FLAIR magnetic resonance.
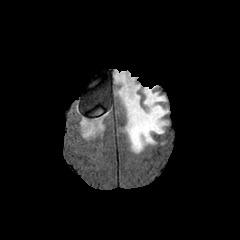
T1-weighted MR.
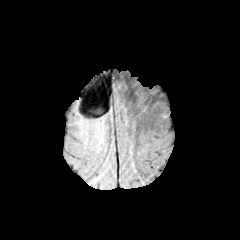
Post-contrast T1-weighted MR image.
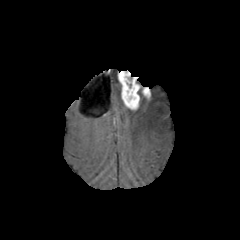
T2-weighted MR.
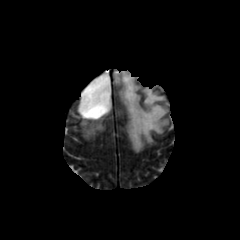
240x240; Brain
Enhancing tumor: left=118, top=72, right=140, bottom=109; left=142, top=88, right=151, bottom=98.
Non-enhancing tumor core: left=137, top=86, right=149, bottom=103.
Edema: left=81, top=120, right=101, bottom=136; left=124, top=90, right=168, bottom=152.